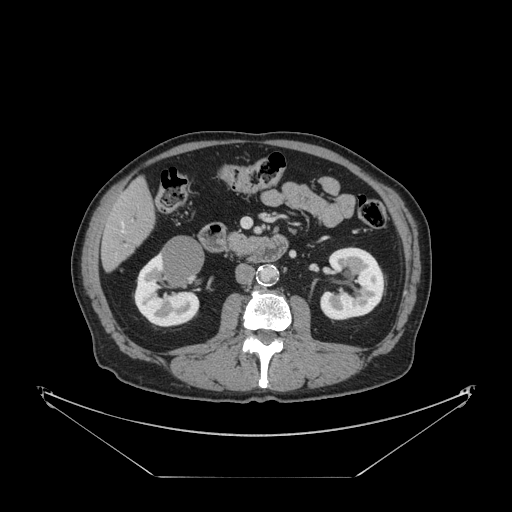 CT scan slice, Liver, 512x512
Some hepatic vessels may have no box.
• hepatic vessel: bbox(121, 222, 123, 232)